512x512, CT image, Slice index 129, Lower abdomen, Field of view 400 mm wide, 0.70 mm slice spacing

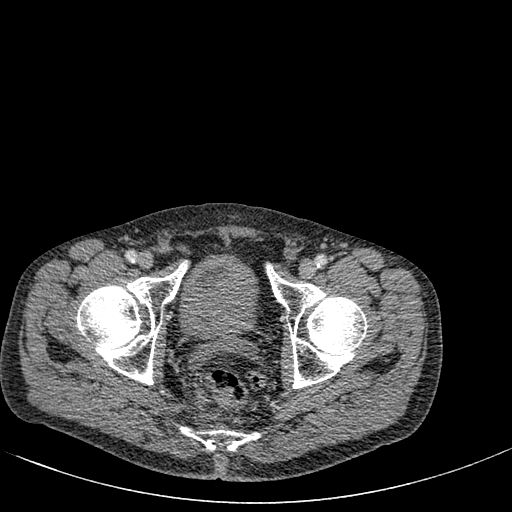 The urinary bladder is bounded by (176, 250, 261, 339).